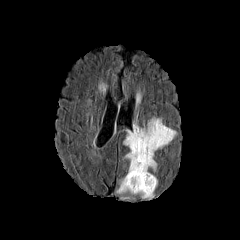
FLAIR MR image.
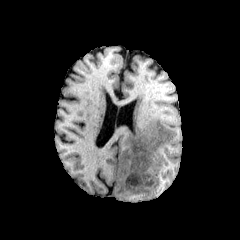
T1-weighted MRI of the same slice.
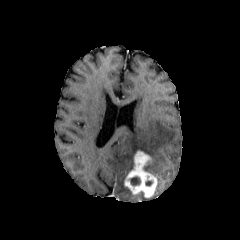
Post-contrast T1-weighted MR.
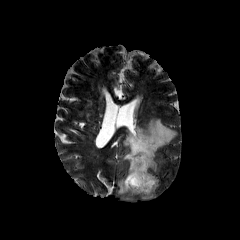
T2-weighted MR.
Non-enhancing tumor core — <box>130,177,140,185</box>.
Enhancing tumor — <box>124,150,157,196</box>.
Edema — <box>116,178,130,196</box>, <box>137,191,154,199</box>, <box>122,117,176,173</box>, <box>144,161,157,171</box>.